CT slice; 512x512 px

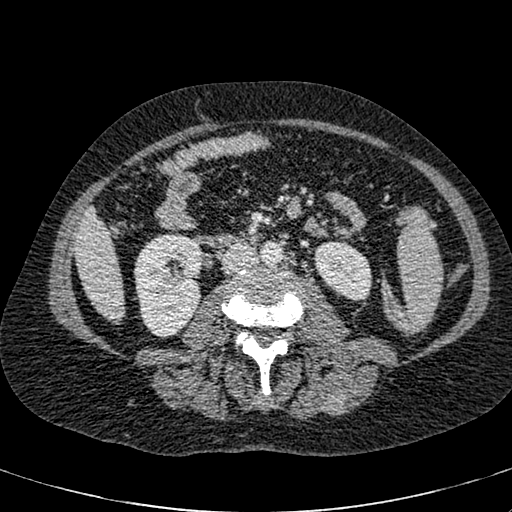 kidney: 134 235 202 336, 315 242 370 299 | liver: 75 206 123 318